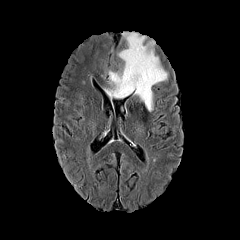
FLAIR magnetic resonance.
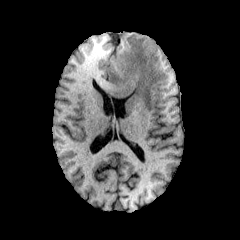
Same slice, T1-weighted MR image.
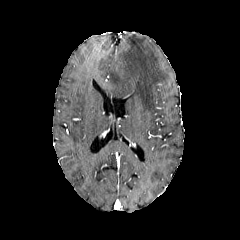
Post-contrast T1-weighted MR image of the same slice.
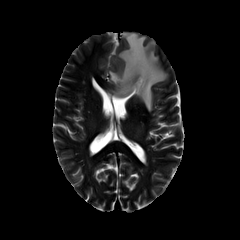
T2-weighted MR.
Annotated regions:
* edema: box=[103, 31, 167, 111]